Image size 512x512; CT image 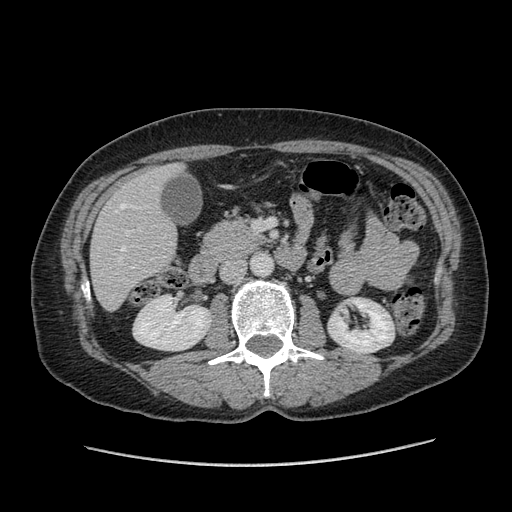
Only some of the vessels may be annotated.
Annotated regions:
• hepatic vessel: region(125, 232, 128, 233)